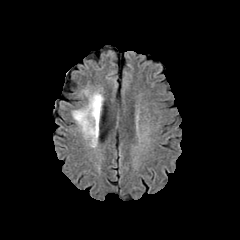
FLAIR MRI.
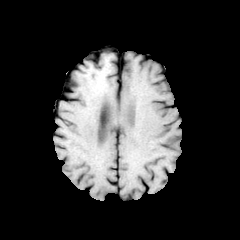
T1-weighted MRI.
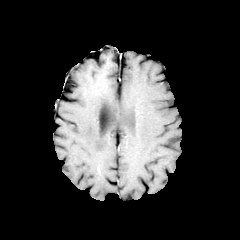
Same slice, post-contrast T1-weighted MR image.
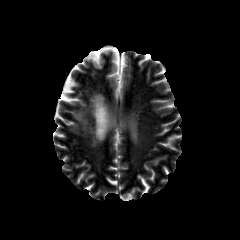
T2-weighted MR.
240x240 px
Segmented structures:
• edema: bbox=[72, 90, 103, 146]